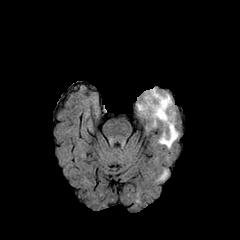
FLAIR MR.
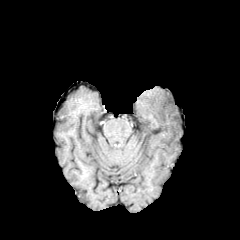
T1-weighted MR image.
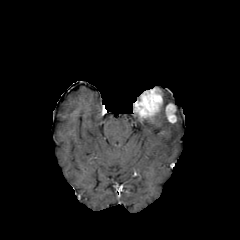
Post-contrast T1-weighted MRI.
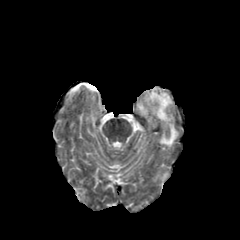
Same slice, T2-weighted magnetic resonance.
Brain.
Annotated regions:
- enhancing tumor: 165:102:176:123, 136:87:163:118
- edema: 156:111:178:148, 163:92:171:105